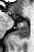 Magnetic resonance

Annotated regions:
- anterior hippocampus: x1=13, y1=15, x2=14, y2=18
- posterior hippocampus: x1=14, y1=22, x2=29, y2=40